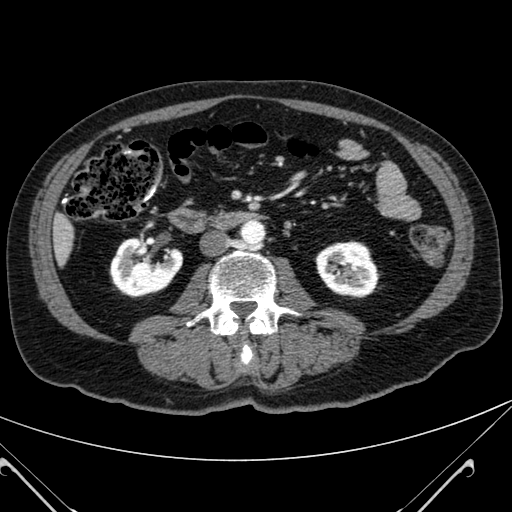

Liver. CT scan slice.
• kidney: [x1=111, y1=238, x2=181, y2=295], [x1=317, y1=243, x2=377, y2=296]
• liver: [x1=52, y1=215, x2=73, y2=261]